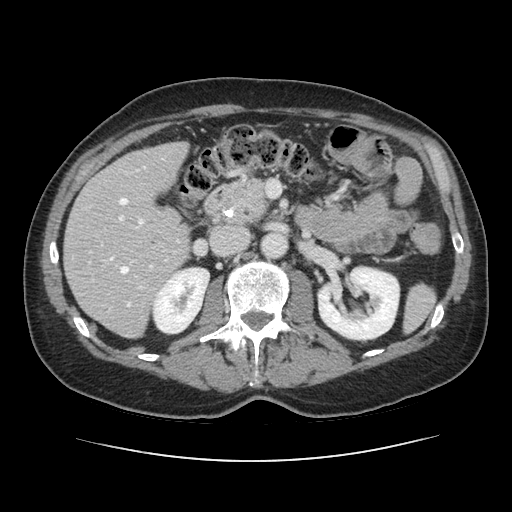 Computed tomography

Annotated regions:
• pancreas: rect(224, 179, 266, 224)